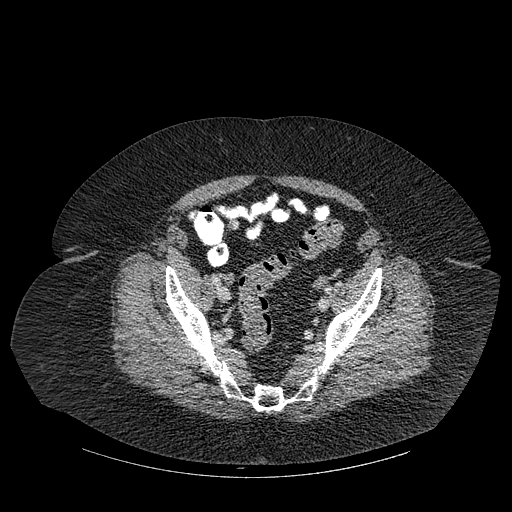

CT slice, Image size 512x512
<segmentation>
  <bone>(166, 266, 382, 411), (221, 248, 228, 260)</bone>
</segmentation>